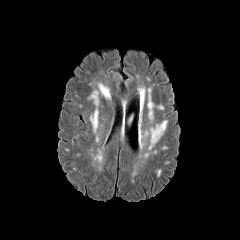
FLAIR MRI.
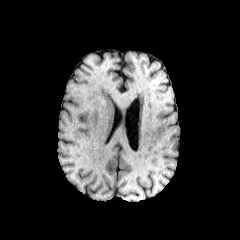
T1-weighted MR of the same slice.
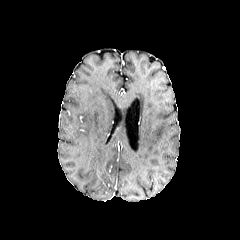
Post-contrast T1-weighted magnetic resonance.
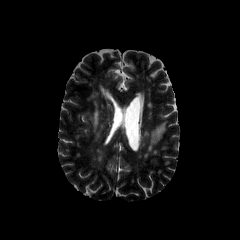
T2-weighted MRI.
Brain
The edema is located at 92, 111, 97, 132.